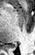
MR. • posterior hippocampus: 10:45:16:47